Image size 240x240 | Head | Field of view 240 mm wide, 1.00 mm slice spacing
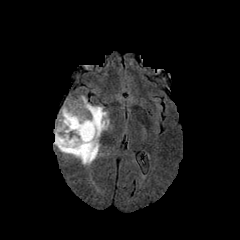
FLAIR MRI.
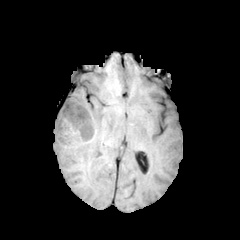
T1-weighted MRI.
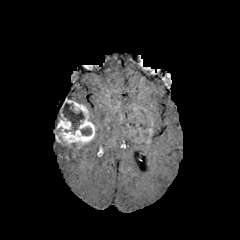
Same slice, post-contrast T1-weighted MR.
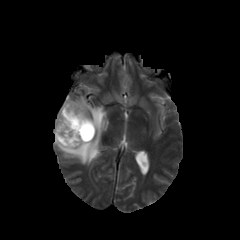
T2-weighted MR image.
enhancing tumor: 54:98:95:148 | edema: 54:94:110:166 | non-enhancing tumor core: 62:103:92:136